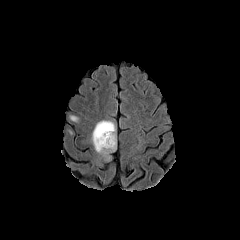
FLAIR MRI.
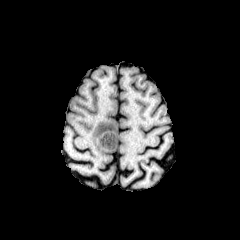
Same slice, T1-weighted MRI.
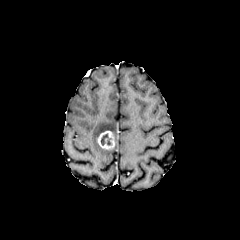
Post-contrast T1-weighted MRI of the same slice.
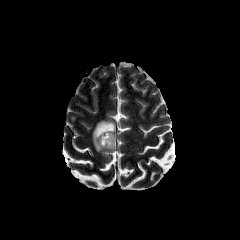
T2-weighted MR.
The non-enhancing tumor core lies within <bbox>101, 133, 112, 145</bbox>. The edema is bounded by <bbox>92, 120, 115, 155</bbox>. The enhancing tumor lies within <bbox>97, 131, 116, 150</bbox>.